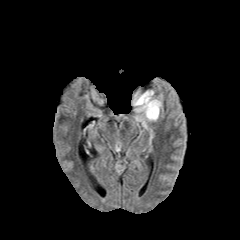
FLAIR MR image.
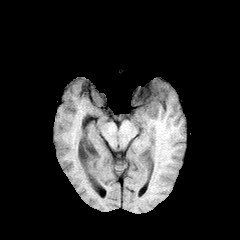
T1-weighted MR image.
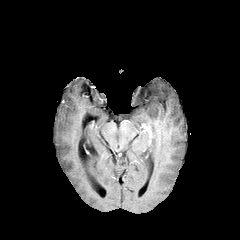
Post-contrast T1-weighted MR.
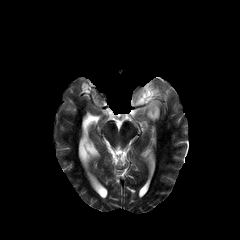
T2-weighted MR image.
Brain.
Edema: bounding box 132, 85, 166, 128.